Abdomen, CT
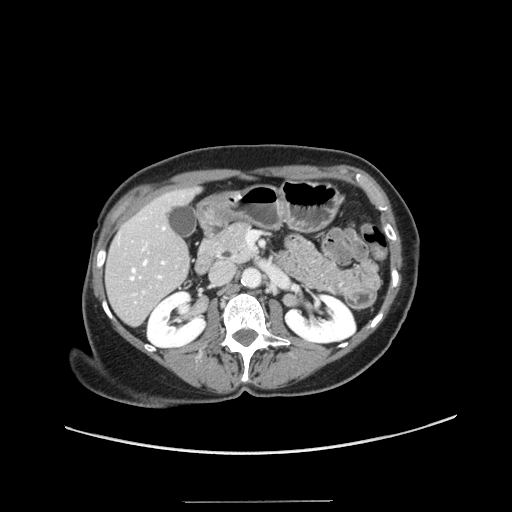
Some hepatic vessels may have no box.
Hepatic vessel: rect(158, 276, 161, 277); rect(132, 269, 134, 272); rect(144, 260, 146, 263); rect(131, 275, 135, 279); rect(162, 261, 164, 263); rect(163, 227, 164, 228).